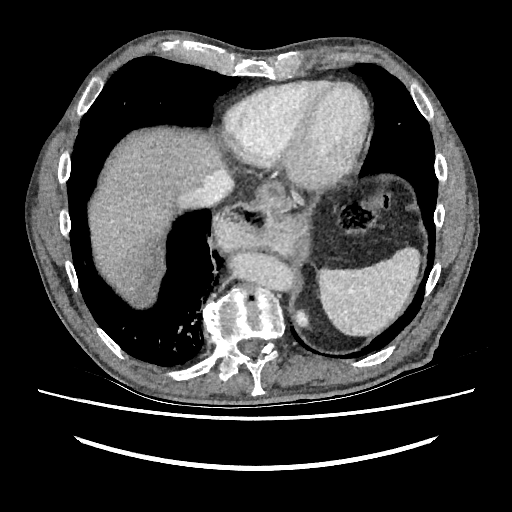 Image size 512x512 | Abdomen | CT slice
kidney:
  - bbox=[297, 312, 306, 324]
liver:
  - bbox=[89, 129, 227, 296]
liver_lesion:
  - bbox=[119, 234, 163, 290]